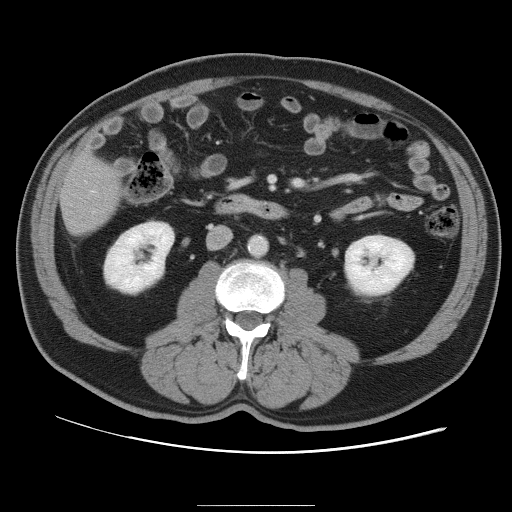

CT scan slice | Image size 512x512

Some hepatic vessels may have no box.
{"hepatic_vessel": ["[91,190,95,192]", "[92,211,94,212]"]}